Slice 97/141 | Field of view 393x393 mm | CT | Liver | 512x512 px
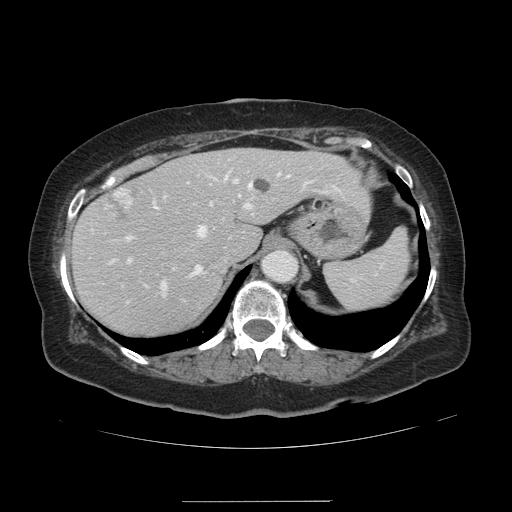 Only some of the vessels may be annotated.
15 hepatic vessel regions appear at (x1=127, y1=258, x2=130, y2=261), (x1=232, y1=179, x2=237, y2=182), (x1=110, y1=259, x2=113, y2=262), (x1=286, y1=175, x2=289, y2=176), (x1=160, y1=281, x2=165, y2=295), (x1=244, y1=203, x2=250, y2=207), (x1=209, y1=202, x2=211, y2=204), (x1=224, y1=175, x2=227, y2=178), (x1=315, y1=186, x2=338, y2=193), (x1=303, y1=180, x2=311, y2=187), (x1=248, y1=182, x2=251, y2=187), (x1=126, y1=236, x2=130, y2=239), (x1=212, y1=177, x2=214, y2=178), (x1=197, y1=226, x2=205, y2=234), (x1=153, y1=201, x2=156, y2=207). 2 liver tumor regions are located at (x1=252, y1=178, x2=271, y2=193), (x1=101, y1=187, x2=137, y2=225).